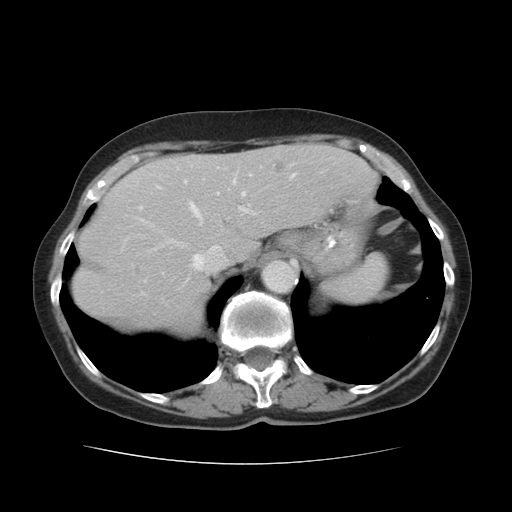

CT image; Abdomen
Lung at [290, 176, 444, 384], [62, 243, 78, 277], [208, 276, 242, 327], [80, 204, 95, 226], [60, 287, 217, 392].
Liver at [73, 144, 377, 334].
Focal liver lesion at [134, 263, 142, 275], [275, 161, 282, 171].
Bone at [421, 324, 439, 354], [57, 229, 75, 267], [200, 291, 291, 407], [444, 261, 453, 286], [77, 347, 100, 377], [82, 179, 104, 207], [139, 393, 169, 403], [349, 385, 377, 395], [360, 145, 368, 152], [294, 355, 312, 374], [385, 165, 397, 177], [397, 175, 411, 189], [428, 218, 444, 242], [51, 270, 61, 306].